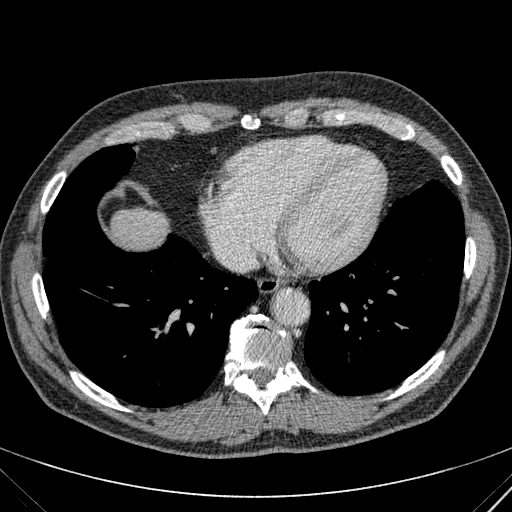 CT

The liver is bounded by bbox(111, 211, 165, 247).